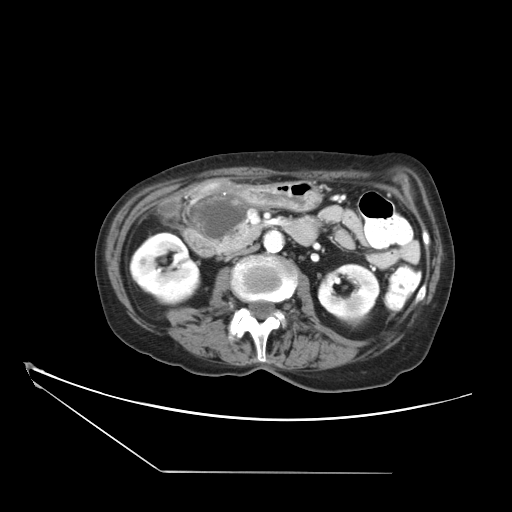
CT scan slice.
The pancreatic tumor is bounded by left=194, top=197, right=246, bottom=239. The pancreas is at left=191, top=190, right=262, bottom=254.